CT scan slice | Liver | Slice 380/624

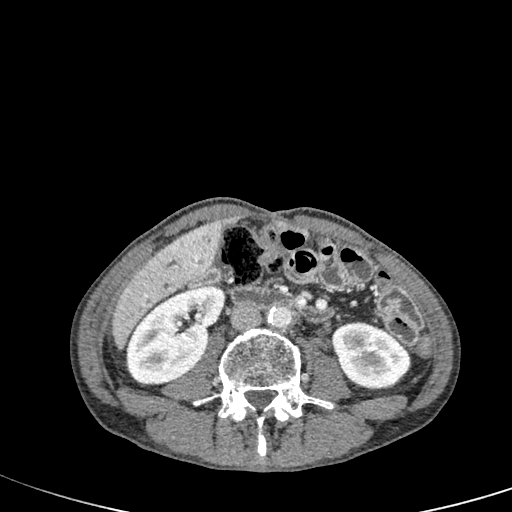
The liver lies within l=114, t=219, r=225, b=348. The hepatic lesion is located at l=225, t=217, r=239, b=223. 2 kidney regions are located at l=333, t=323, r=409, b=387; l=127, t=287, r=223, b=383.